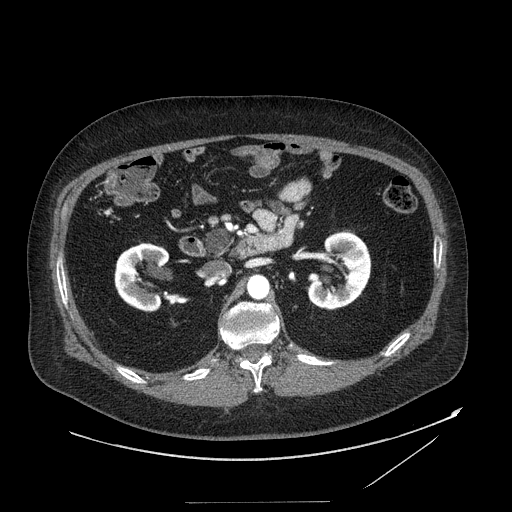
512x512, CT slice

Pancreas: bounding box 203 227 232 259.
Pancreatic tumor: bounding box 206 229 229 252.